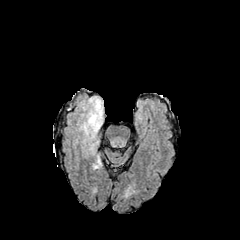
FLAIR magnetic resonance.
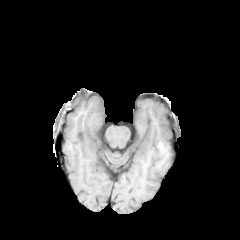
T1-weighted MR image.
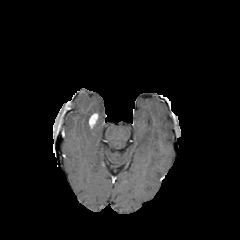
Same slice, post-contrast T1-weighted MR image.
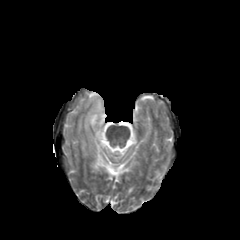
T2-weighted magnetic resonance.
240x240 px
Annotated regions:
* edema: left=78, top=96, right=104, bottom=171
* enhancing tumor: left=89, top=113, right=97, bottom=127